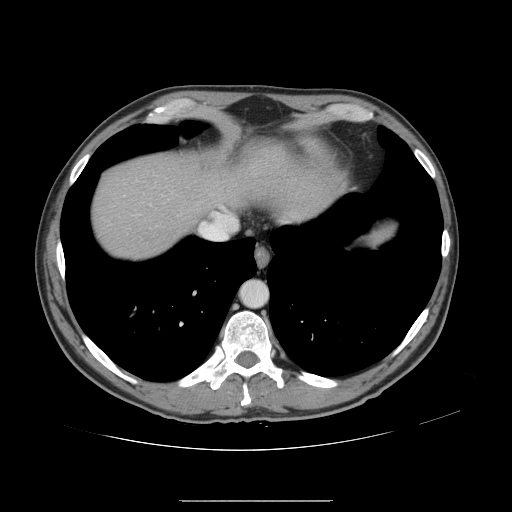 Abdomen, CT scan slice
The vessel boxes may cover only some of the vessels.
hepatic vessel: bbox=[201, 213, 237, 239]